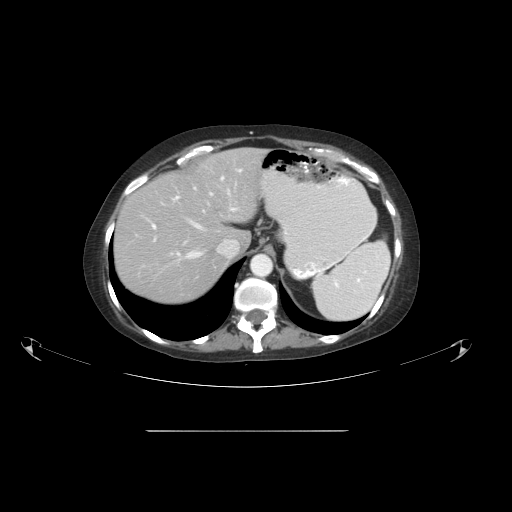

Abdomen | CT
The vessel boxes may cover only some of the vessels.
* hepatic vessel: box=[177, 252, 179, 255]; box=[146, 219, 155, 228]; box=[229, 205, 237, 211]; box=[193, 187, 196, 189]; box=[172, 196, 179, 201]; box=[209, 192, 212, 195]; box=[227, 189, 230, 195]; box=[153, 238, 155, 240]; box=[237, 169, 241, 172]; box=[208, 203, 209, 205]; box=[187, 251, 201, 258]; box=[190, 222, 201, 228]; box=[184, 241, 186, 243]; box=[234, 240, 237, 243]; box=[221, 176, 223, 180]